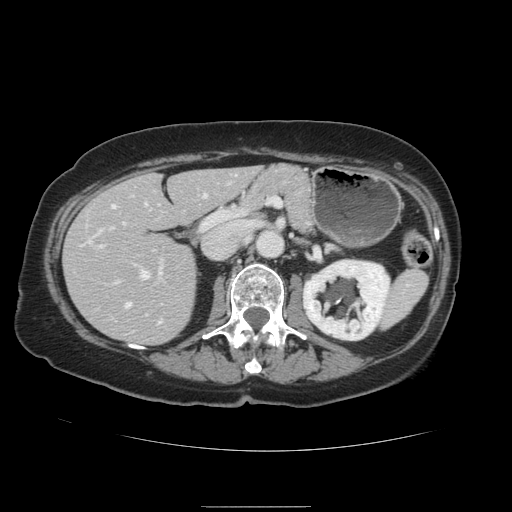

CT | Abdomen
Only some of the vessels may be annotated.
12 hepatic vessel regions are bounded by 124,303,129,307; 110,227,112,229; 139,268,148,278; 96,245,101,247; 114,282,116,283; 84,237,92,244; 144,203,146,205; 158,269,160,279; 96,230,100,234; 202,194,205,197; 122,223,124,224; 111,205,114,207.